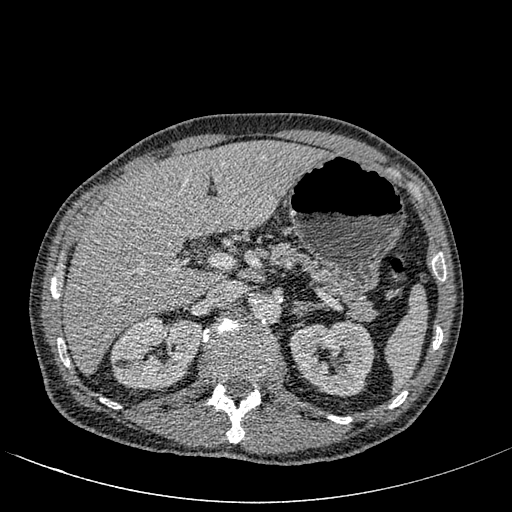

CT slice | Liver
kidney:
  - [x1=111, y1=316, x2=202, y2=388]
  - [x1=290, y1=321, x2=373, y2=395]
liver:
  - [x1=62, y1=142, x2=328, y2=375]